Computed tomography, 512x512

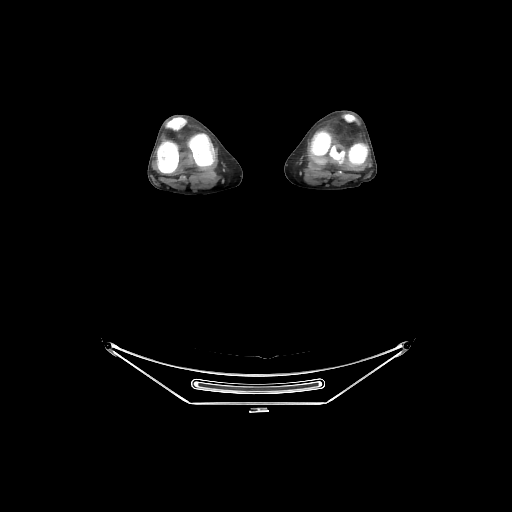
<segmentation>
  <bone>box=[344, 114, 355, 121]; box=[156, 133, 215, 173]; box=[309, 130, 367, 169]; box=[166, 117, 186, 130]</bone>
</segmentation>